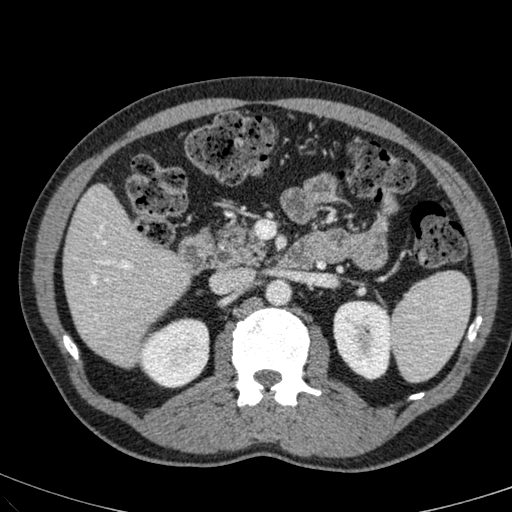

Computed tomography
{
  "liver": [
    "63 185 190 366"
  ],
  "kidney": [
    "335 303 389 377",
    "143 321 207 385"
  ]
}